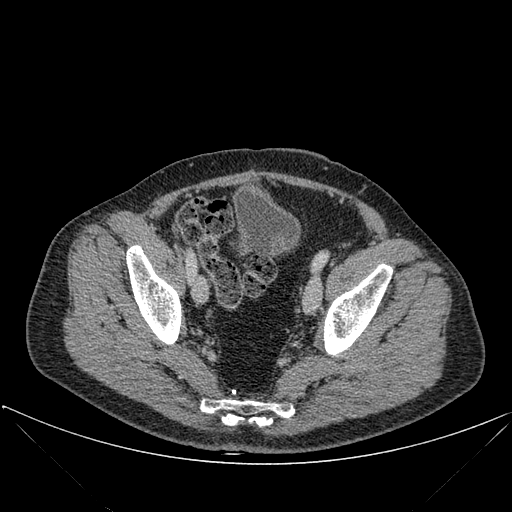 CT.
{"bone": ["region(324, 264, 392, 354)", "region(249, 417, 273, 427)", "region(126, 245, 181, 344)", "region(221, 414, 244, 426)", "region(200, 400, 294, 417)"]}